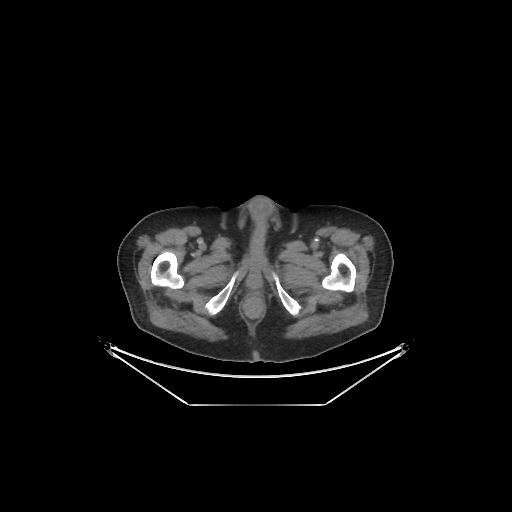
CT
bone:
  - (left=151, top=251, right=183, bottom=288)
  - (left=274, top=274, right=300, bottom=314)
  - (left=205, top=273, right=236, bottom=314)
  - (left=322, top=253, right=355, bottom=291)